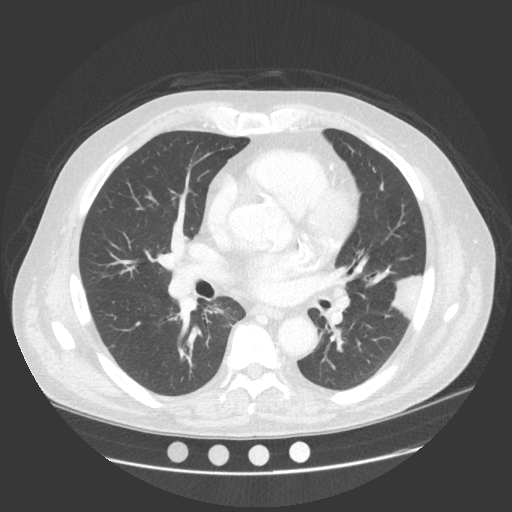

Computed tomography; Lung
<segmentation>
  <lung_tumor>(389,274,422,320)</lung_tumor>
</segmentation>